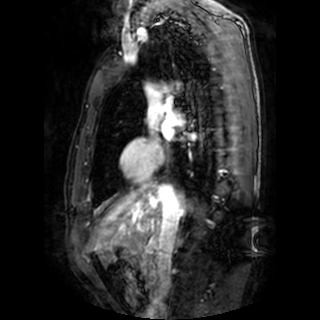
Image size 320x320 | MRI slice | Cardiac
• left atrium: rect(164, 130, 171, 138)